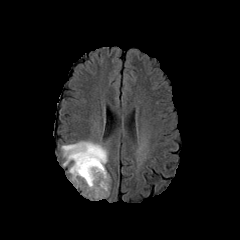
FLAIR MRI.
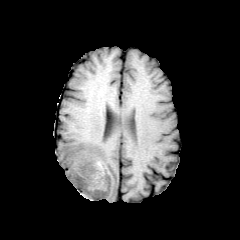
T1-weighted MRI.
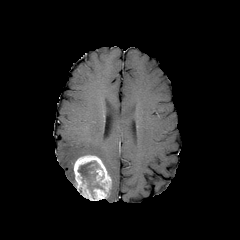
Post-contrast T1-weighted MR.
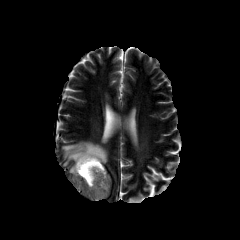
Same slice, T2-weighted magnetic resonance.
Brain.
- edema: box=[61, 140, 108, 181]
- non-enhancing tumor core: box=[78, 160, 99, 179]
- enhancing tumor: box=[73, 155, 111, 200]